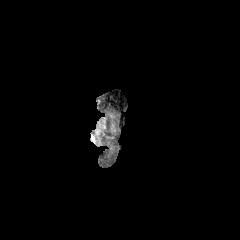
FLAIR magnetic resonance.
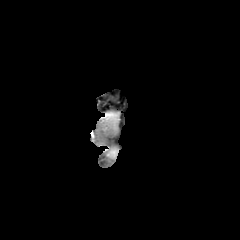
Same slice, T1-weighted MRI.
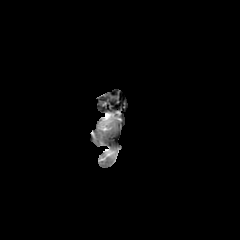
Post-contrast T1-weighted MR image of the same slice.
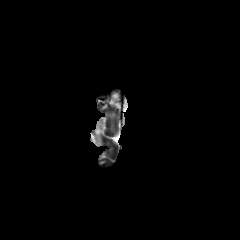
T2-weighted MR image.
Head.
- edema: box(91, 113, 116, 145)